Image width 437 mm; Slice 29/61; Computed tomography

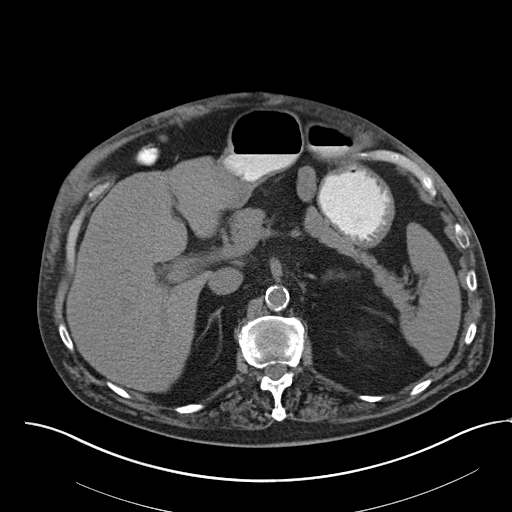

The spleen lies within l=402, t=226, r=460, b=363.